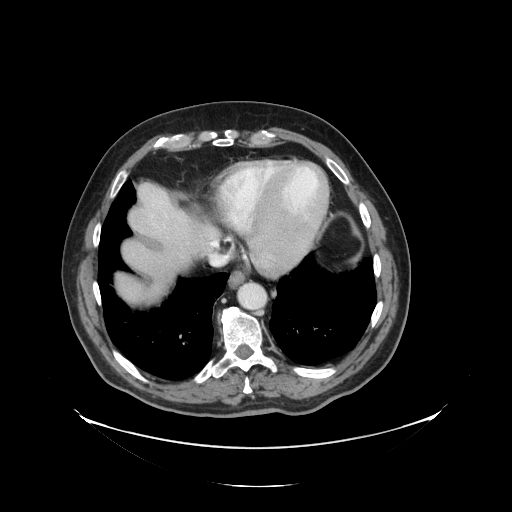
Liver | Computed tomography
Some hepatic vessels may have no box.
hepatic_vessel:
  - {"x1": 211, "y1": 242, "x2": 218, "y2": 247}